Slice index 447 | Image width 344 mm | CT scan slice | Chest

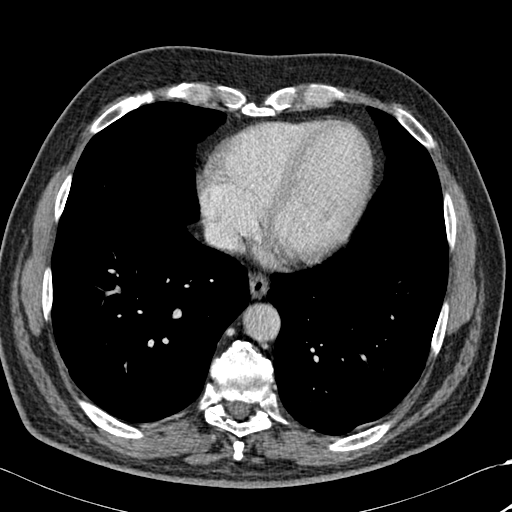

<segmentation>
  <bone><box>91,93,152,132</box>, <box>55,177,70,217</box>, <box>42,270,52,315</box>, <box>81,402,142,438</box>, <box>201,341,285,436</box>, <box>432,305,448,351</box>, <box>312,86,323,93</box>, <box>329,424,388,451</box>, <box>167,84,191,96</box>, <box>397,110,432,146</box>, <box>233,441,243,459</box>, <box>444,195,455,244</box>, <box>229,88,293,115</box></bone>
  <lung><box>51,101,250,422</box>, <box>266,106,448,435</box></lung>
</segmentation>